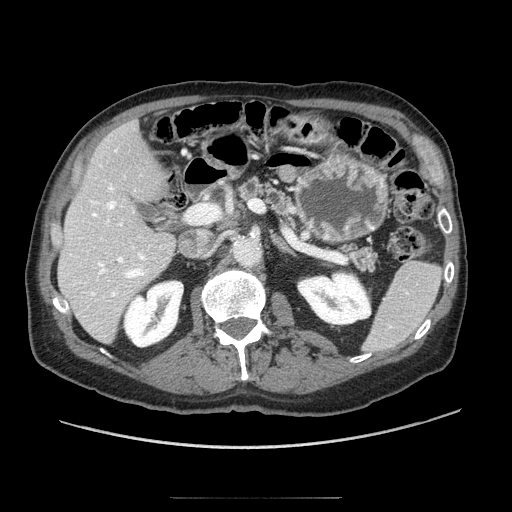 CT slice. <segmentation>
  <pancreas>239,179,296,228; 338,244,376,271</pancreas>
</segmentation>